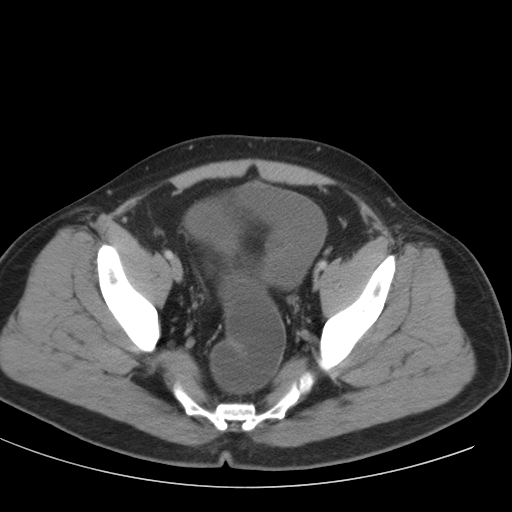 CT; Pelvis; 512x512

The urinary bladder is located at (186, 184, 326, 289).